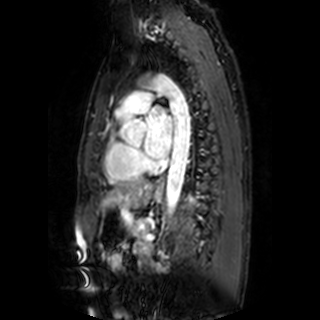 MR image
The left atrium appears at [143, 106, 172, 158].